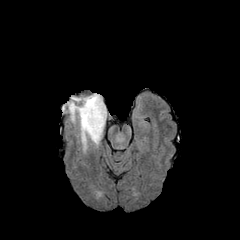
FLAIR MR image.
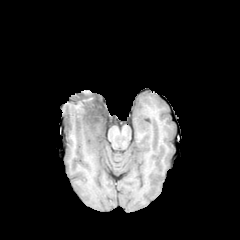
T1-weighted MRI.
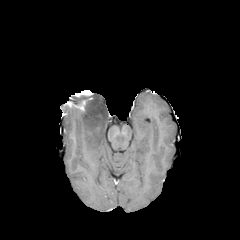
Post-contrast T1-weighted magnetic resonance.
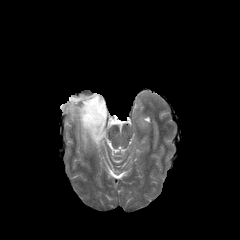
Same slice, T2-weighted MR image.
Brain
Edema at box(67, 108, 107, 149).
Non-enhancing tumor core at box(69, 94, 106, 124).
Enhancing tumor at box(67, 100, 85, 110).